FLAIR MRI.
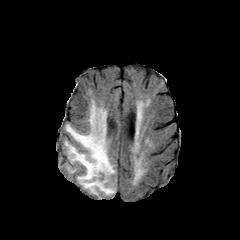
T1-weighted MR image.
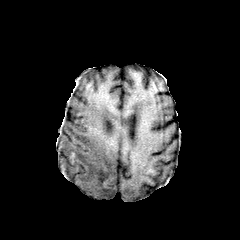
Post-contrast T1-weighted MR image.
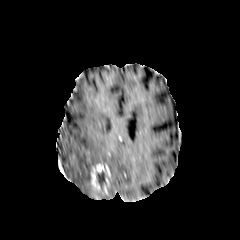
T2-weighted MRI.
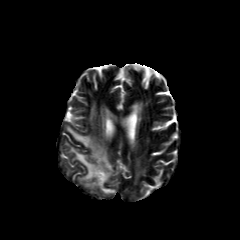
Head | Image size 240x240
non-enhancing tumor core: box=[97, 172, 105, 193] | enhancing tumor: box=[91, 163, 110, 190] | edema: box=[64, 101, 116, 197]